Lower abdomen, CT

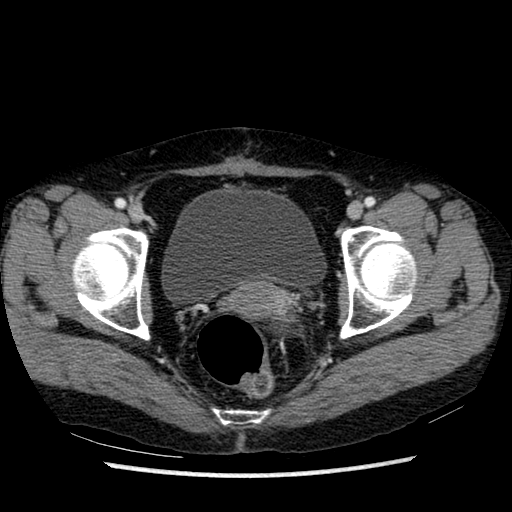 * urinary bladder: bbox=[161, 185, 326, 304]